Slice 145 of 154; Computed tomography; Liver; 512x512 px

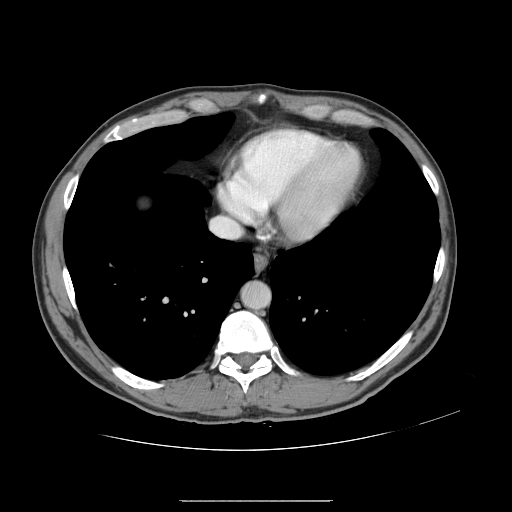

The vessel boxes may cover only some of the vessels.
Annotated regions:
• hepatic vessel: 210,217,239,237